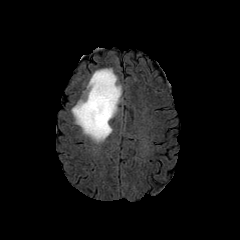
FLAIR MR.
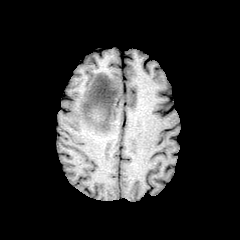
Same slice, T1-weighted magnetic resonance.
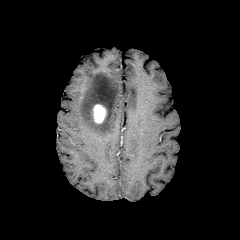
Post-contrast T1-weighted MR image of the same slice.
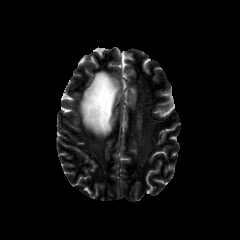
T2-weighted MR image.
Head. 240x240.
{
  "edema": [
    "(left=69, top=67, right=122, bottom=141)"
  ],
  "enhancing_tumor": [
    "(left=93, top=104, right=106, bottom=123)"
  ]
}